MRI. Slice 15 of 29. Medial temporal lobe. Image width 38 mm.

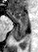
<segmentation>
  <posterior_hippocampus>12:23:28:41</posterior_hippocampus>
  <anterior_hippocampus>7:10:28:22</anterior_hippocampus>
</segmentation>